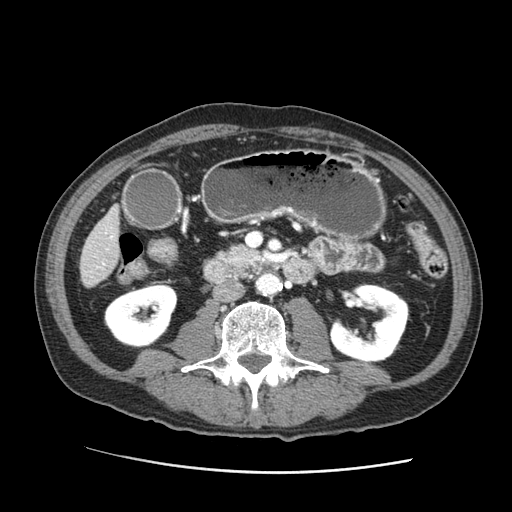
Abdomen; 512x512 px; CT slice
The pancreas is at [223, 246, 257, 264].